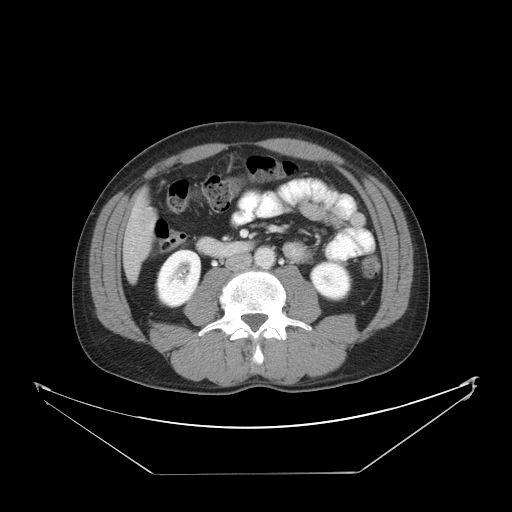
CT. Liver.

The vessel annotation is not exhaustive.
<segmentation>
  <liver_tumor>144:211:156:224</liver_tumor>
</segmentation>